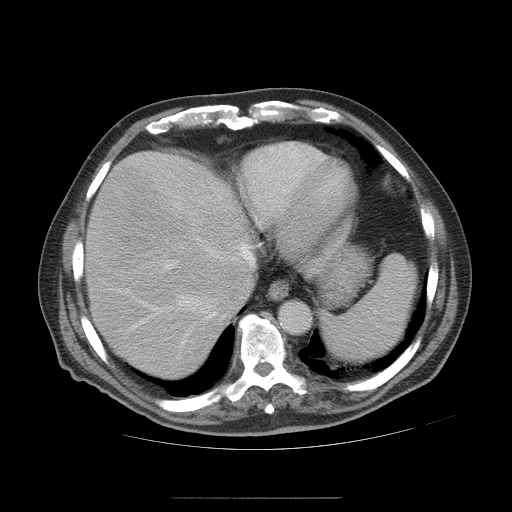 Abdomen, Image size 512x512, CT scan slice
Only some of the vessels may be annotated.
hepatic vessel: (x1=141, y1=301, x2=159, y2=313), (x1=195, y1=297, x2=197, y2=299), (x1=196, y1=303, x2=215, y2=319), (x1=206, y1=248, x2=221, y2=259), (x1=236, y1=243, x2=251, y2=261), (x1=236, y1=225, x2=238, y2=227), (x1=165, y1=260, x2=178, y2=269), (x1=231, y1=257, x2=233, y2=258), (x1=222, y1=315, x2=225, y2=318), (x1=179, y1=295, x2=188, y2=306), (x1=204, y1=320, x2=205, y2=322), (x1=190, y1=307, x2=194, y2=309), (x1=129, y1=318, x2=147, y2=330)